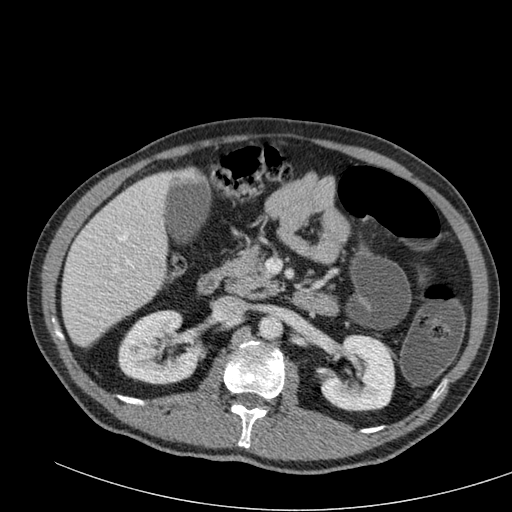
CT slice

Liver — <box>62,168,196,346</box>.
Kidney — <box>119,311,201,383</box>, <box>322,336,394,409</box>.